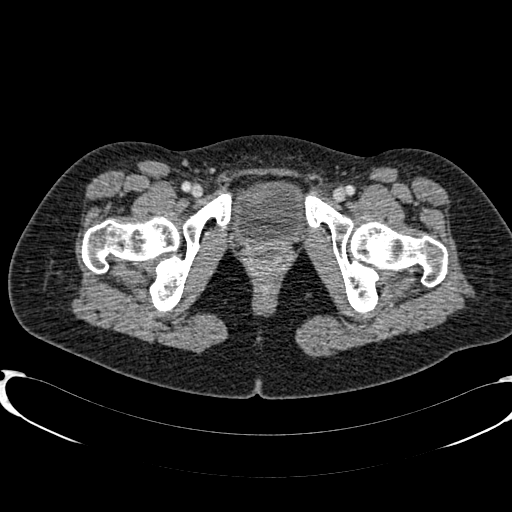
512x512. CT. Pelvis. {"urinary_bladder": ["<bbox>227, 180, 308, 247</bbox>"]}